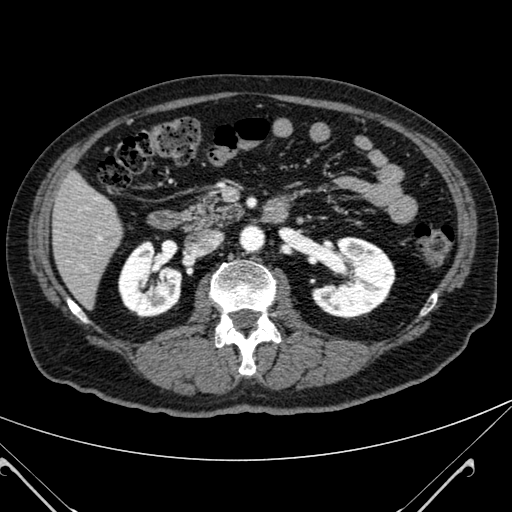

CT scan slice.

Liver at [x1=51, y1=173, x2=122, y2=305].
Kidney at [x1=119, y1=242, x2=180, y2=315], [x1=313, y1=238, x2=394, y2=316].